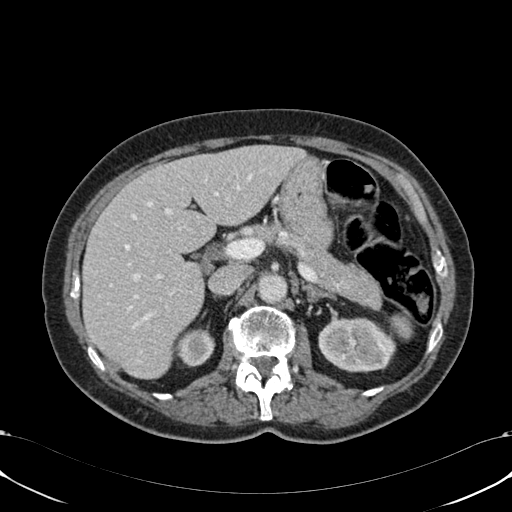

Image size 512x512; CT slice
Kidney: bounding box (x1=178, y1=328, x2=213, y2=365), (x1=319, y1=317, x2=394, y2=370).
Liver: bounding box (x1=83, y1=145, x2=305, y2=378).